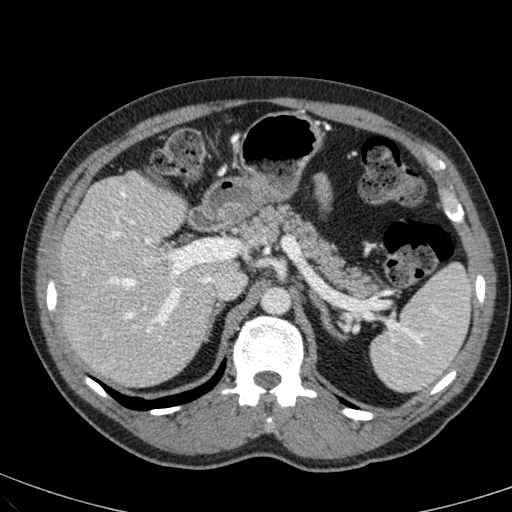

Image size 512x512. Abdomen. CT image.

The liver is located at {"x1": 59, "y1": 172, "x2": 231, "y2": 386}.